Slice index 36; Liver; Computed tomography; 512x512

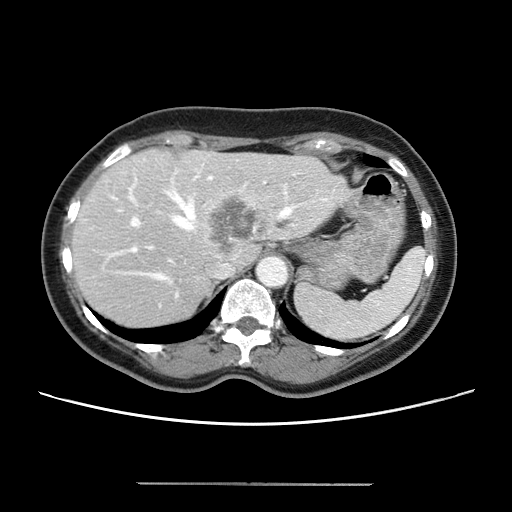
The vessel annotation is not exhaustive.
<segmentation>
  <liver_tumor>box=[212, 199, 255, 249]</liver_tumor>
  <hepatic_vessel>box=[280, 208, 290, 216]; box=[151, 274, 162, 279]; box=[132, 247, 135, 250]; box=[130, 194, 133, 200]; box=[148, 247, 151, 247]; box=[131, 218, 138, 225]; box=[167, 191, 194, 229]</hepatic_vessel>
</segmentation>